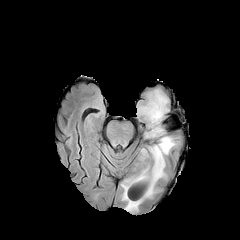
FLAIR MRI.
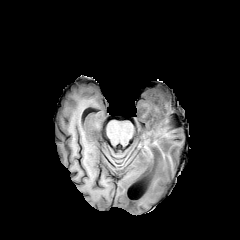
T1-weighted magnetic resonance.
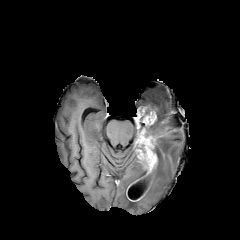
Same slice, post-contrast T1-weighted MRI.
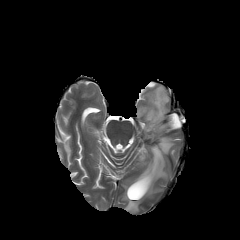
T2-weighted MR image of the same slice.
Image size 240x240.
Non-enhancing tumor core — (left=140, top=135, right=153, bottom=145).
Edema — (left=121, top=90, right=175, bottom=211).
Enhancing tumor — (left=146, top=110, right=155, bottom=123), (left=138, top=145, right=157, bottom=172).